CT image; Slice 64/80; Abdomen
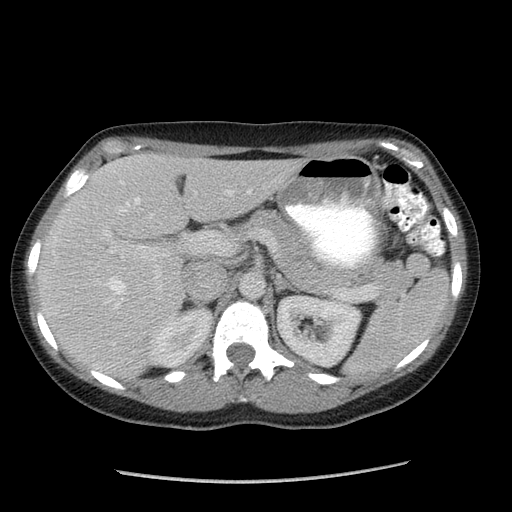

spleen:
  - x1=347, y1=268, x2=450, y2=373